Slice 18 of 52; Image size 512x512; Computed tomography

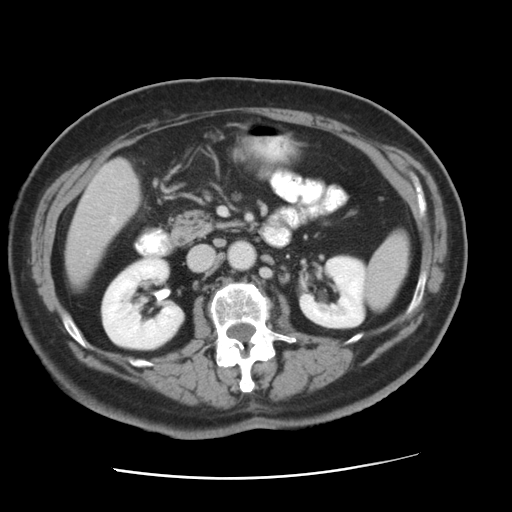
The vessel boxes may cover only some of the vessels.
Hepatic vessel: (left=110, top=217, right=116, bottom=223).